CT image | Abdomen | Slice index 422 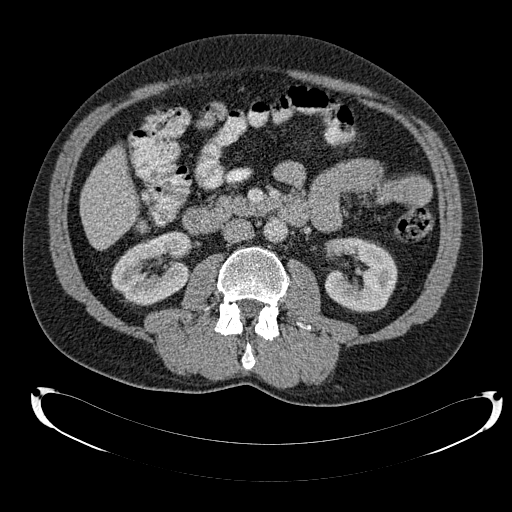
The liver lies within {"x1": 82, "y1": 147, "x2": 137, "y2": 249}. 2 kidney regions are bounded by {"x1": 325, "y1": 238, "x2": 396, "y2": 310}, {"x1": 112, "y1": 232, "x2": 188, "y2": 304}.